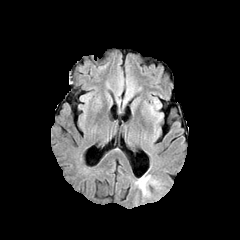
FLAIR MR.
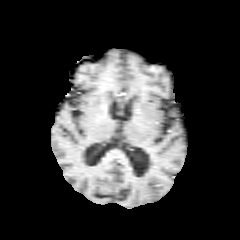
T1-weighted magnetic resonance.
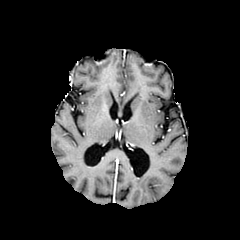
Post-contrast T1-weighted magnetic resonance.
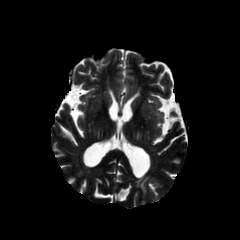
T2-weighted magnetic resonance.
edema:
  - <box>139,175,152,190</box>